CT slice. Abdomen. Slice index 33. 512x512 px. 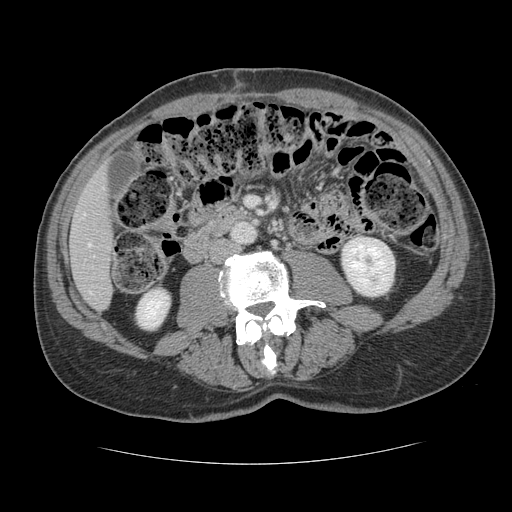
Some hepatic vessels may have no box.
Hepatic vessel at box=[88, 243, 91, 245].